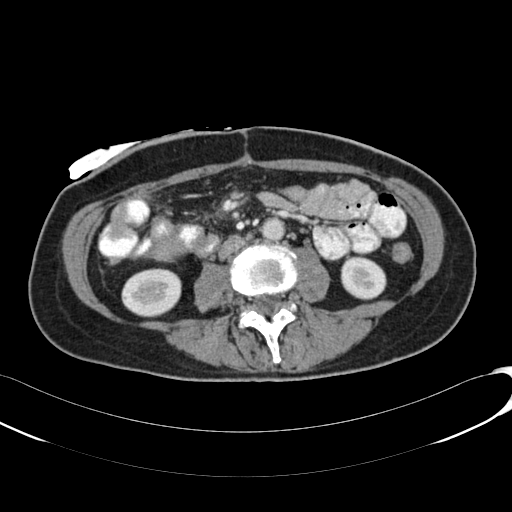
CT image, Abdomen
2 kidney regions are located at 123:270:180:315, 342:258:384:297.